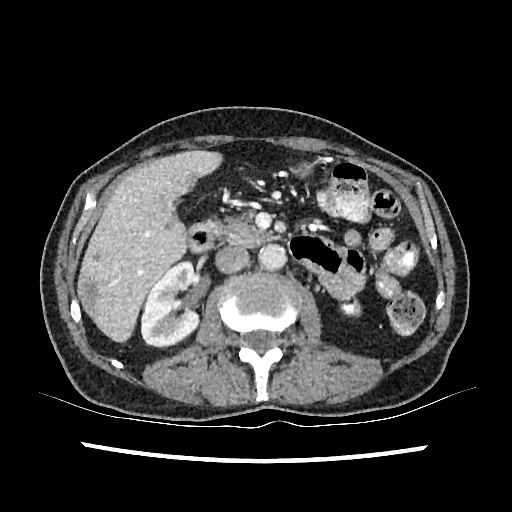

CT image. 3 liver lesion regions are located at <bbox>92, 252, 100, 261</bbox>, <bbox>185, 172, 202, 186</bbox>, <bbox>79, 280, 99, 313</bbox>. The liver is bounded by <bbox>80, 151, 220, 340</bbox>. The kidney is at <bbox>142, 263, 198, 345</bbox>.